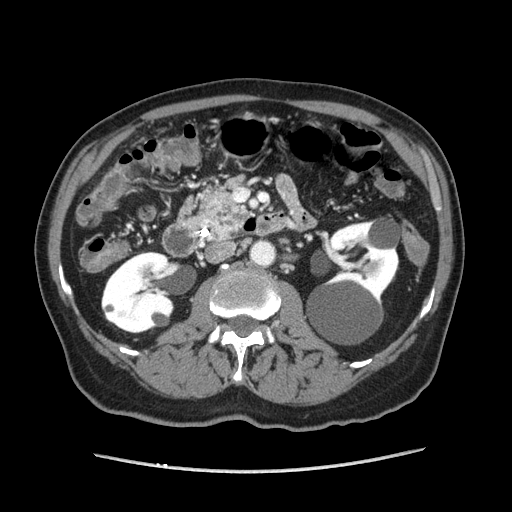

CT slice
pancreas:
  - (192,178,248,239)